Computed tomography 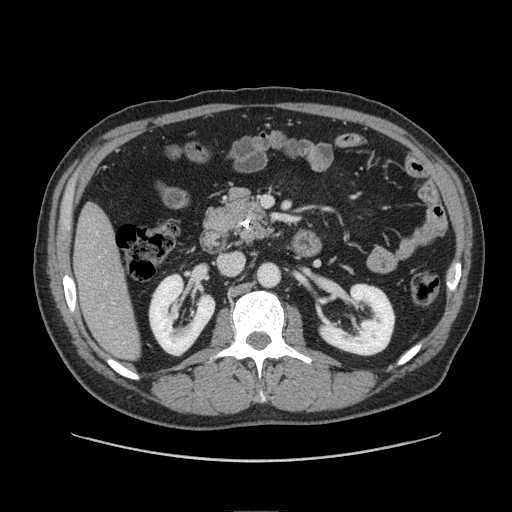

<segmentation>
  <pancreatic_tumor>243 227 254 239</pancreatic_tumor>
  <pancreas>201 186 277 248</pancreas>
</segmentation>